Image width 440 mm | CT image

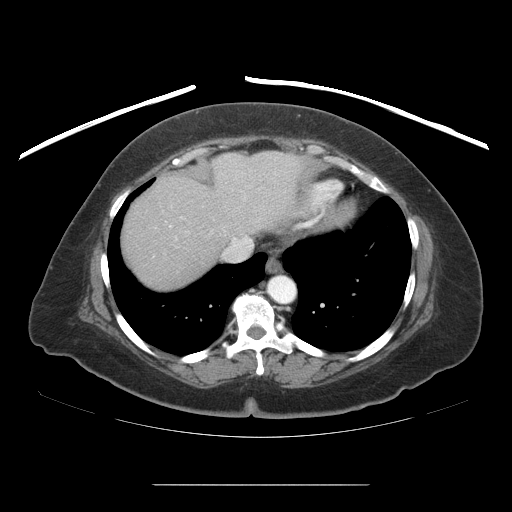

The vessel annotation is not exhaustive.
Hepatic vessel at (x1=235, y1=176, x2=236, y2=178), (x1=230, y1=170, x2=242, y2=174), (x1=222, y1=237, x2=251, y2=261), (x1=168, y1=224, x2=171, y2=227).